FLAIR MRI.
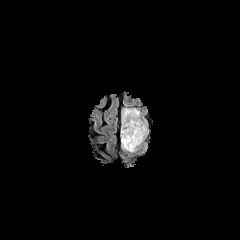
T1-weighted magnetic resonance.
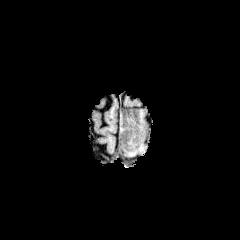
Post-contrast T1-weighted MR image.
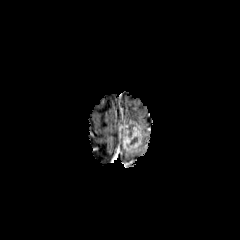
T2-weighted MR.
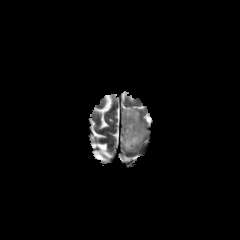
Edema: left=122, top=107, right=142, bottom=125; left=141, top=123, right=149, bottom=136.
Non-enhancing tumor core: left=125, top=123, right=136, bottom=137.
Enhancing tumor: left=120, top=119, right=144, bottom=152.